Slice 46/121. CT image. 512x512.
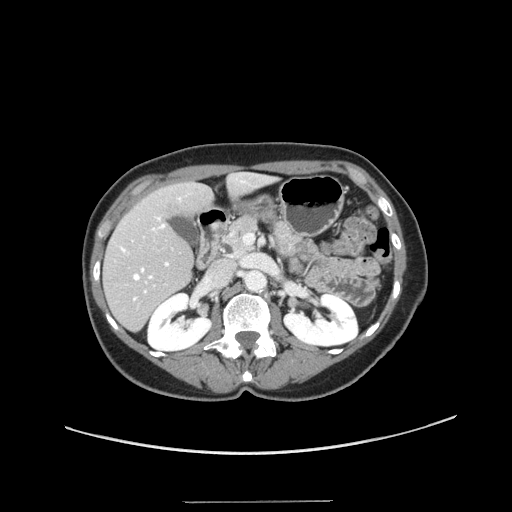 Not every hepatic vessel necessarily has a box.
Hepatic vessel — bbox=[158, 217, 160, 220]; bbox=[149, 276, 151, 277]; bbox=[152, 227, 156, 230]; bbox=[178, 198, 180, 199]; bbox=[142, 268, 143, 270]; bbox=[121, 247, 125, 251]; bbox=[134, 274, 138, 279]; bbox=[166, 262, 168, 264]; bbox=[134, 297, 135, 299]; bbox=[160, 223, 164, 227].